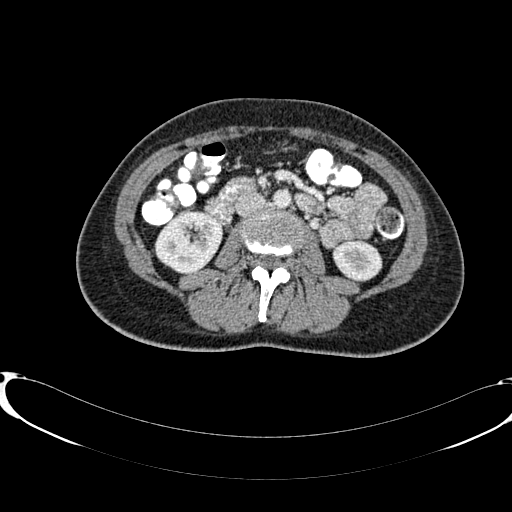 Computed tomography | 512x512
kidney:
  - bbox(334, 242, 380, 279)
  - bbox(156, 213, 221, 272)